512x512, CT slice
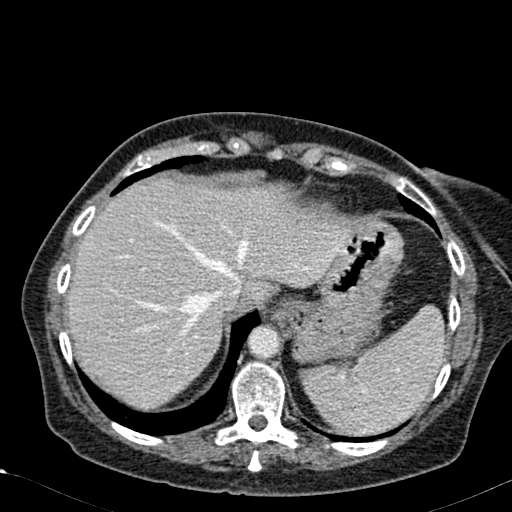
The liver lies within 67:177:349:405.